FLAIR MR.
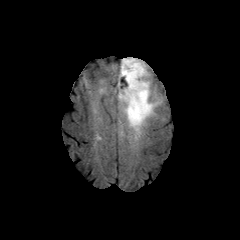
T1-weighted magnetic resonance.
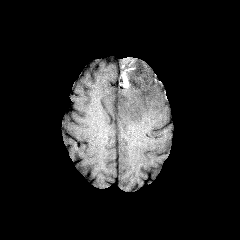
Post-contrast T1-weighted MR.
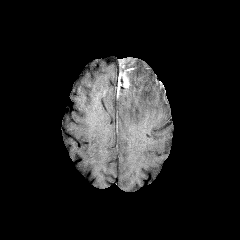
T2-weighted MR.
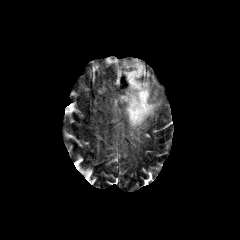
Brain
{
  "enhancing_tumor": [
    "(118, 63, 133, 87)"
  ],
  "non-enhancing_tumor_core": [
    "(122, 59, 136, 71)",
    "(120, 70, 136, 87)"
  ],
  "edema": [
    "(117, 57, 161, 141)"
  ]
}